MR image; Field of view 36 mm wide, 1.00 mm slice spacing; Slice 13/32 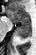
The anterior hippocampus lies within x1=6 y1=9 x2=30 y2=26. The posterior hippocampus appears at x1=16 y1=27 x2=30 y2=38.